CT scan slice 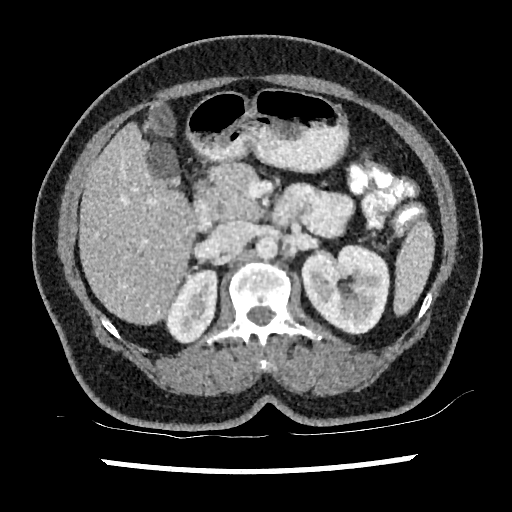 focal liver lesion: bbox(147, 143, 178, 178) | kidney: bbox(167, 271, 216, 341); bbox(300, 246, 388, 333) | liver: bbox(79, 124, 192, 322)